CT scan slice 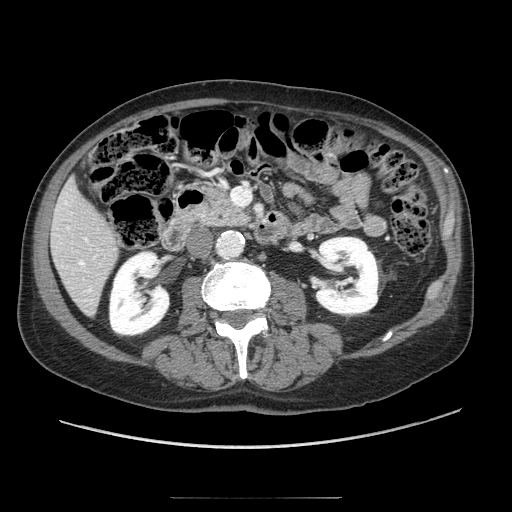

pancreas:
  - 203:188:248:226